Slice 41 of 71, CT slice, 512x512 px, Image width 418 mm, Abdomen

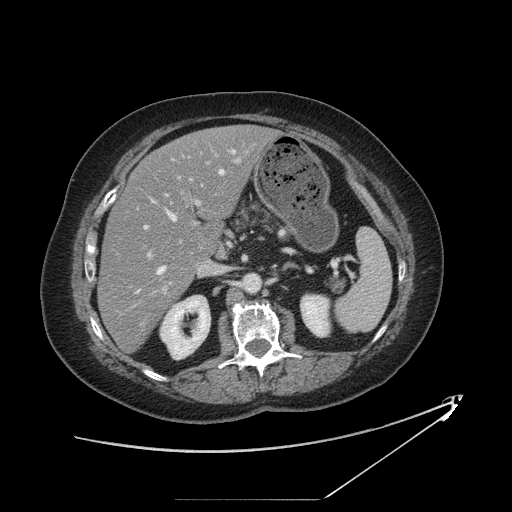 {"pancreas": ["(232, 200, 278, 236)"]}